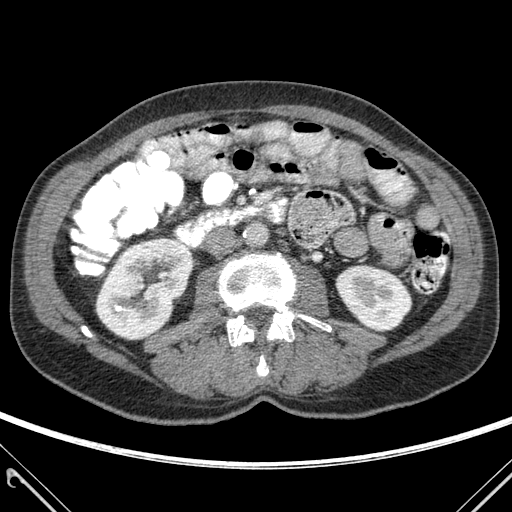
Abdomen | Computed tomography
Bone: bounding box x1=257 y1=356 x2=268 y2=375, x1=219 y1=253 x2=295 y2=341, x1=82 y1=326 x2=91 y2=336, x1=227 y1=315 x2=253 y2=346, x1=298 y1=315 x2=331 y2=331.
Kidney: bounding box x1=97 y1=239 x2=187 y2=338, x1=337 y1=266 x2=410 y2=329.